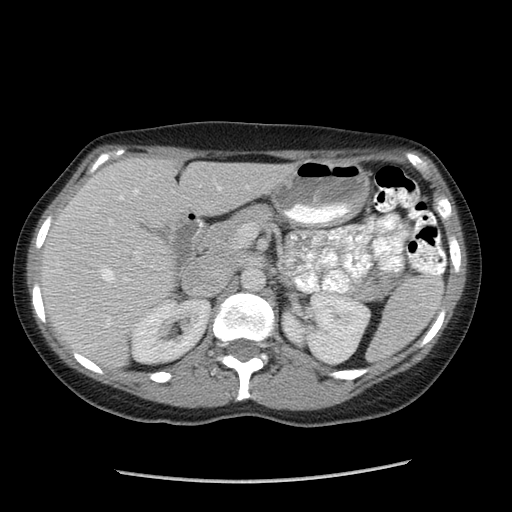
CT slice
{"spleen": ["[368,277,443,359]"]}